CT
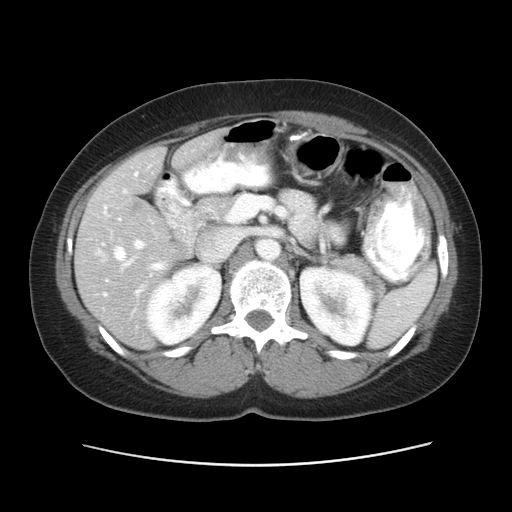
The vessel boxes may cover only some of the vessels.
10 hepatic vessel regions appear at (97, 249, 103, 255), (134, 240, 142, 247), (105, 279, 107, 281), (114, 247, 132, 265), (118, 218, 120, 219), (135, 287, 142, 294), (123, 190, 126, 192), (103, 293, 106, 295), (152, 263, 164, 269), (134, 172, 137, 175). The liver tumor is bounded by (132, 204, 138, 213).